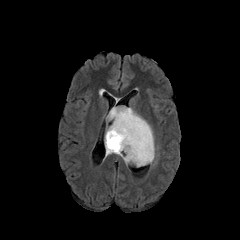
FLAIR MR image.
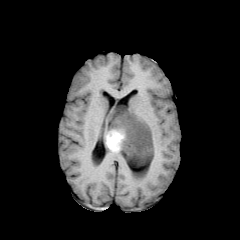
T1-weighted MR image of the same slice.
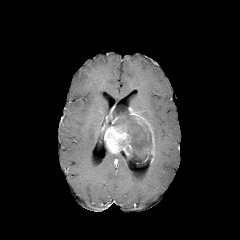
Same slice, post-contrast T1-weighted magnetic resonance.
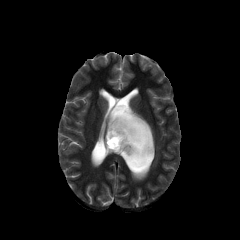
T2-weighted MR image.
Head; 240x240 px
non-enhancing_tumor_core:
  - <box>111,106,152,166</box>
enhancing_tumor:
  - <box>104,122,132,156</box>
  - <box>128,107,152,133</box>
  - <box>146,135,154,155</box>
  - <box>106,105,115,122</box>
edema:
  - <box>116,152,135,166</box>
  - <box>145,145,157,165</box>